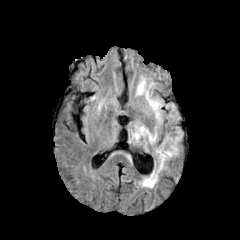
FLAIR magnetic resonance.
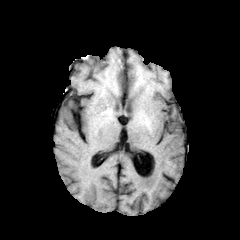
T1-weighted magnetic resonance of the same slice.
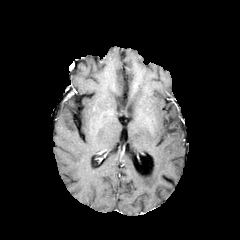
Post-contrast T1-weighted MRI.
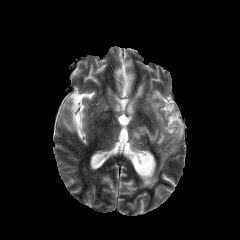
T2-weighted MRI.
Edema: bounding box bbox=[130, 78, 182, 188].